FLAIR MRI.
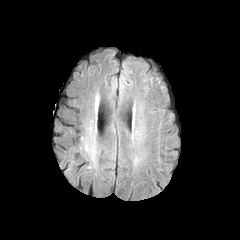
T1-weighted MR image.
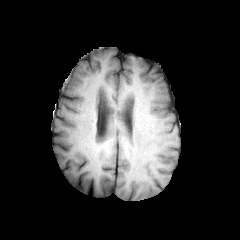
Post-contrast T1-weighted MRI.
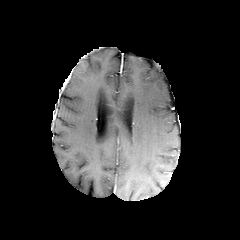
T2-weighted MRI.
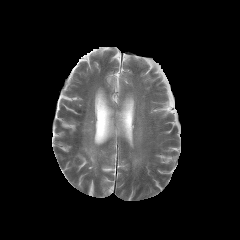
Brain
edema:
  - (x1=133, y1=155, x2=141, y2=165)